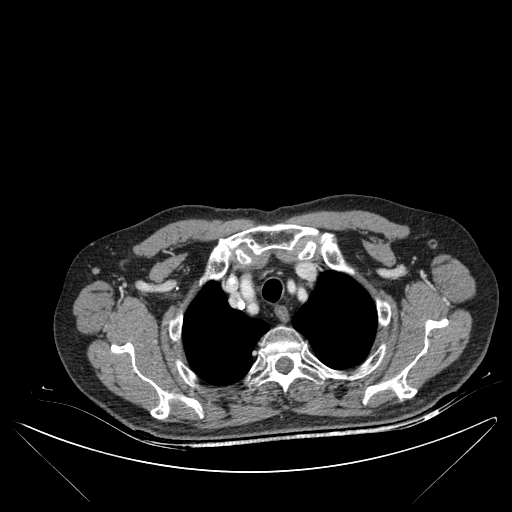 CT image
Bone: [x1=363, y1=319, x2=448, y2=403], [x1=319, y1=233, x2=343, y2=270], [x1=111, y1=343, x2=203, y2=418], [x1=169, y1=315, x2=181, y2=340], [x1=250, y1=333, x2=385, y2=390], [x1=176, y1=361, x2=195, y2=385], [x1=299, y1=241, x2=315, y2=259], [x1=208, y1=224, x2=318, y2=279], [x1=377, y1=300, x2=390, y2=325].
Lung: [x1=263, y1=279, x2=281, y2=301], [x1=292, y1=271, x2=377, y2=369], [x1=182, y1=281, x2=268, y2=385].